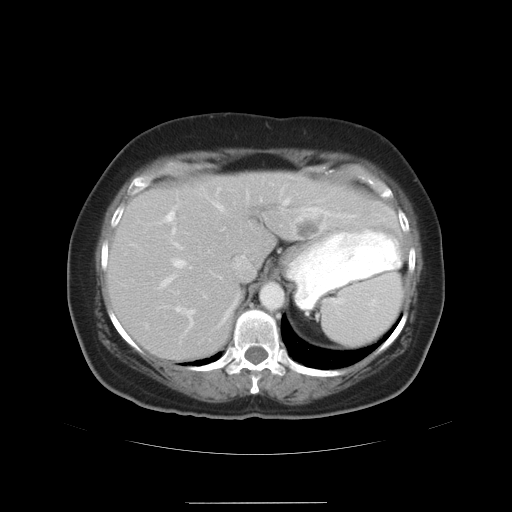

Computed tomography
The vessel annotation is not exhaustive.
Findings:
• hepatic vessel: x1=303 y1=208 x2=322 y2=212, x1=171 y1=238 x2=182 y2=249, x1=206 y1=196 x2=224 y2=212, x1=236 y1=256 x2=244 y2=268, x1=246 y1=266 x2=248 y2=267, x1=283 y1=198 x2=289 y2=204, x1=324 y1=213 x2=329 y2=214, x1=170 y1=257 x2=191 y2=269, x1=158 y1=204 x2=178 y2=235, x1=175 y1=306 x2=195 y2=331, x1=157 y1=272 x2=177 y2=289
• liver tumor: x1=294 y1=212 x2=324 y2=241